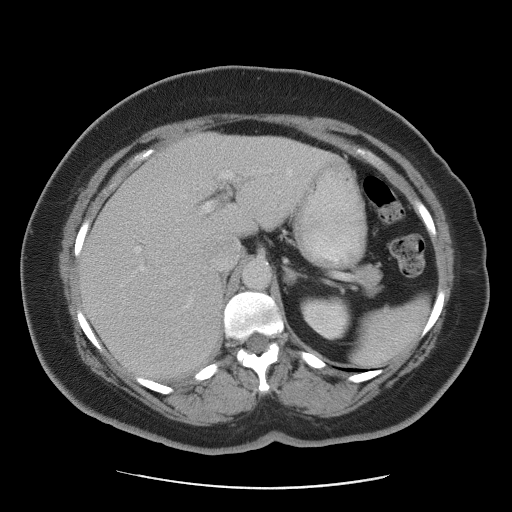 CT image

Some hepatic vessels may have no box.
hepatic_vessel:
  - (135, 246, 141, 251)
  - (204, 200, 214, 211)
  - (220, 172, 232, 177)